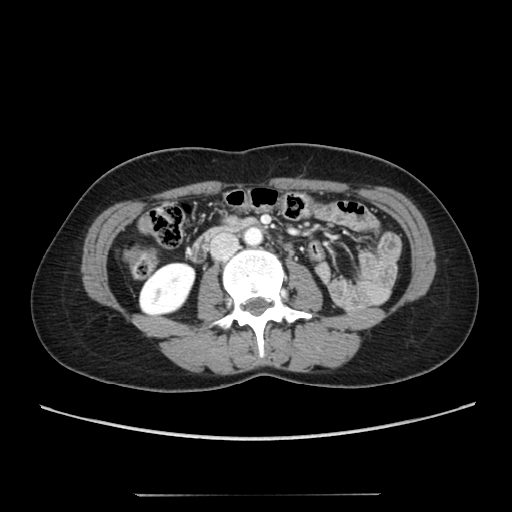 CT scan slice; Image size 512x512; Abdomen
Kidney = (140,264,194,314).